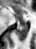

MRI.
The posterior hippocampus is bounded by 16 24 28 41.